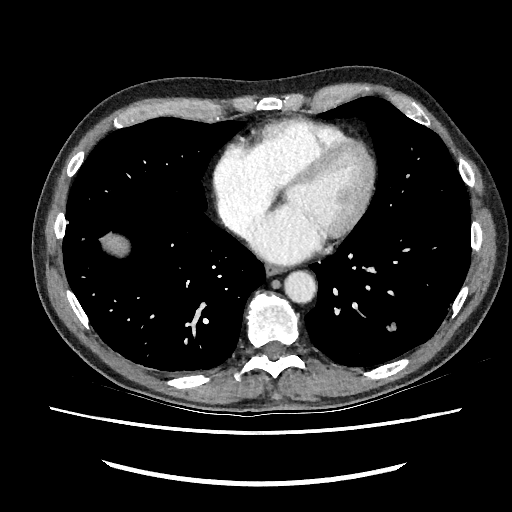

Image size 512x512. Computed tomography. The liver is located at (105,236,121,250).